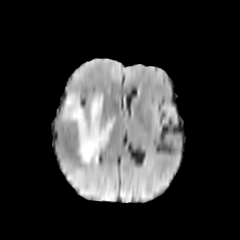
FLAIR MRI.
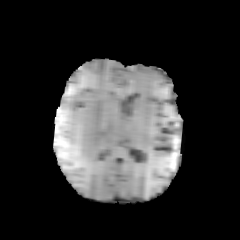
Same slice, T1-weighted magnetic resonance.
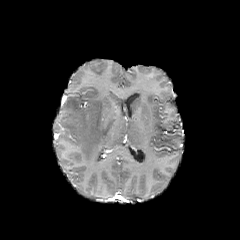
Post-contrast T1-weighted MR.
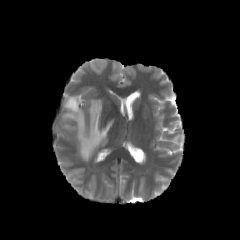
T2-weighted MR.
Brain.
edema: bbox(64, 94, 113, 164)